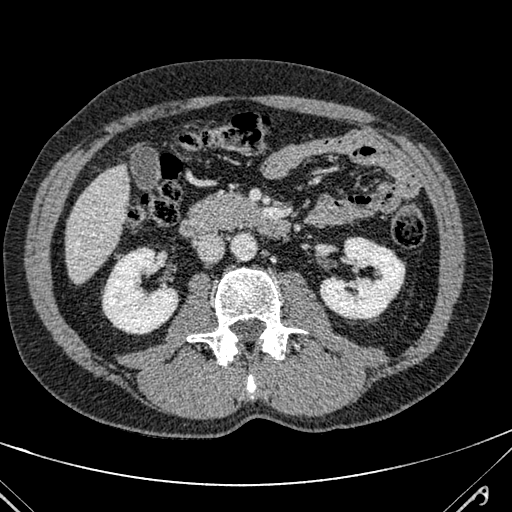

CT slice

Annotated regions:
- liver: <bbox>65, 165, 128, 283</bbox>